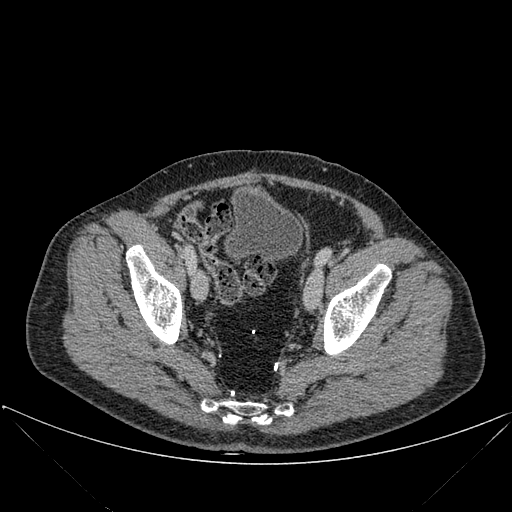

CT scan slice
6 bone regions are located at (left=249, top=415, right=271, bottom=425), (left=324, top=264, right=391, bottom=354), (left=201, top=401, right=265, bottom=413), (left=126, top=245, right=181, bottom=344), (left=275, top=406, right=293, bottom=415), (left=222, top=414, right=245, bottom=425).